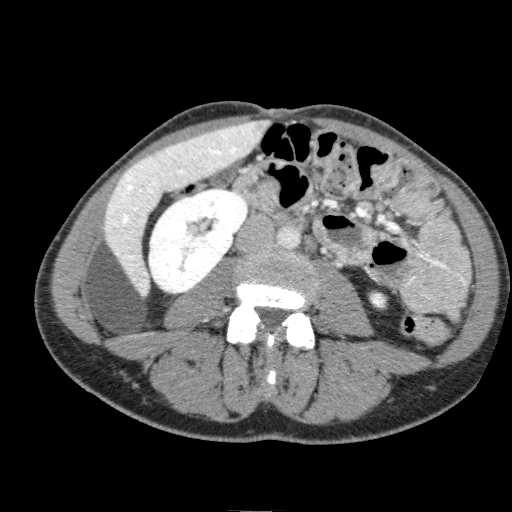
Computed tomography, Abdomen
kidney: x1=149 y1=190 x2=246 y2=292, x1=372 y1=294 x2=383 y2=306 | liver: x1=105 y1=120 x2=270 y2=296